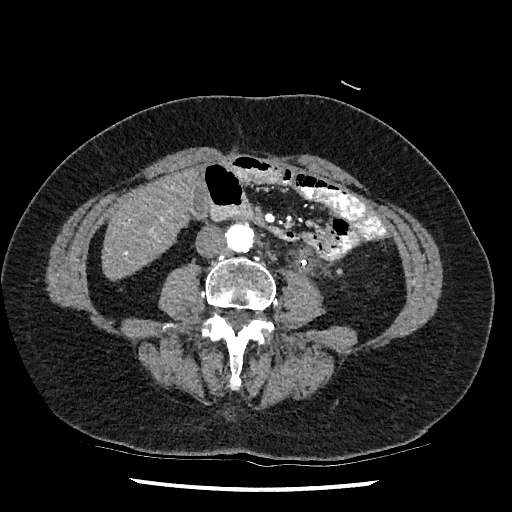

Abdomen, CT
The liver is bounded by <bbox>101, 168, 197, 279</bbox>.